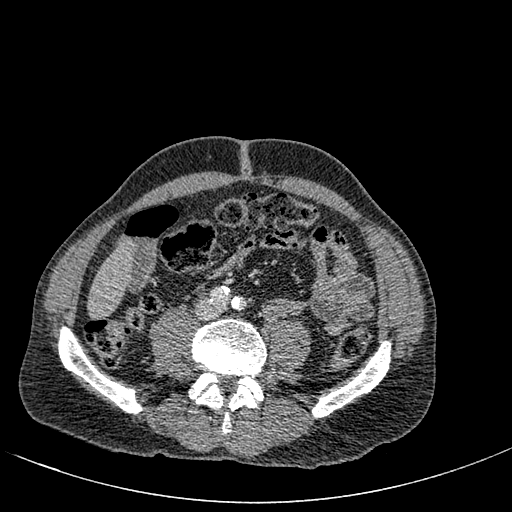

Liver | 512x512 | CT
{"liver": ["[89,243,133,316]"]}